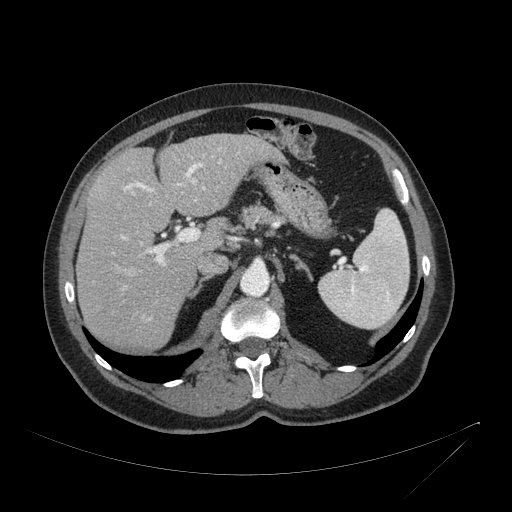 Computed tomography | 512x512
The liver lies within [76,134,285,348].